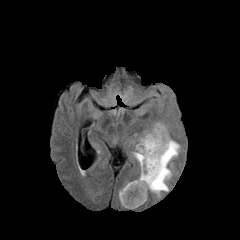
FLAIR magnetic resonance.
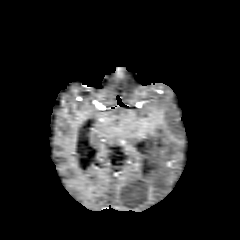
T1-weighted MRI.
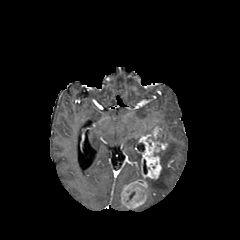
Post-contrast T1-weighted magnetic resonance.
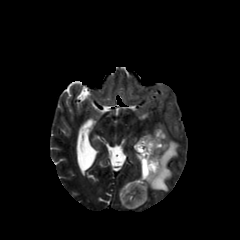
T2-weighted MR.
Head; 240x240
non-enhancing tumor core: x1=143, y1=160, x2=147, y2=174; x1=137, y1=142, x2=144, y2=152 | enhancing tumor: x1=120, y1=126, x2=168, y2=208 | edema: x1=148, y1=136, x2=180, y2=196; x1=133, y1=151, x2=141, y2=166